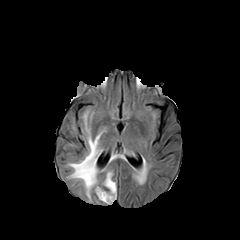
FLAIR magnetic resonance.
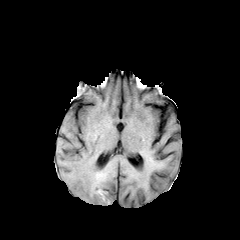
T1-weighted MR image.
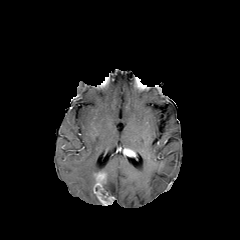
Post-contrast T1-weighted MR of the same slice.
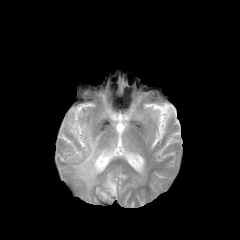
T2-weighted MR image.
Brain
Enhancing tumor: <box>95,172,105,186</box>.
Edema: <box>103,172,116,203</box>, <box>68,111,105,201</box>, <box>108,153,125,163</box>.
Non-enhancing tumor core: <box>94,184,114,201</box>.